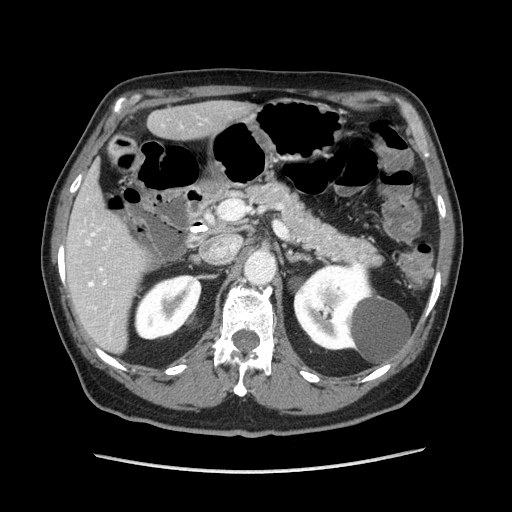
CT scan slice, Abdomen
pancreas:
  - 246 181 380 267